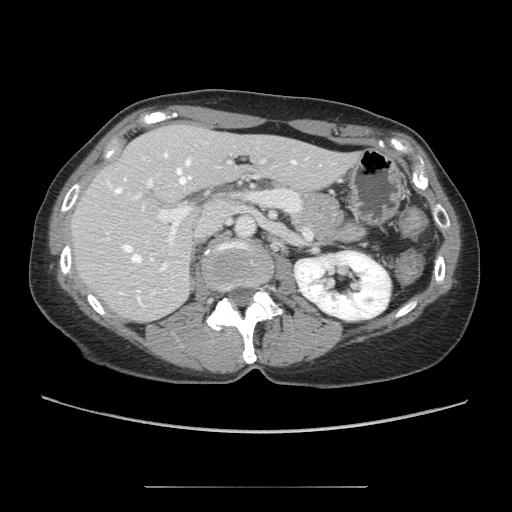

CT scan slice; 512x512

Findings:
• pancreas: 294,191,341,245